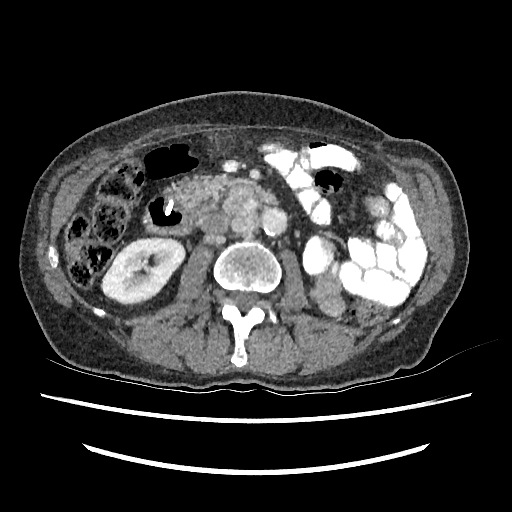 Image size 512x512. Abdomen. CT image.

kidney:
  - box(102, 239, 184, 302)